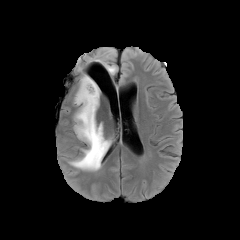
FLAIR MRI.
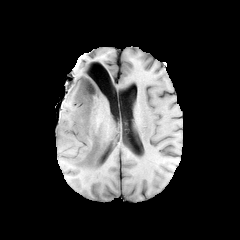
Same slice, T1-weighted magnetic resonance.
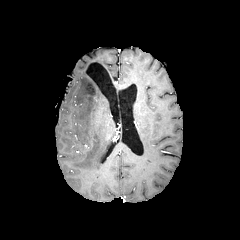
Same slice, post-contrast T1-weighted MR image.
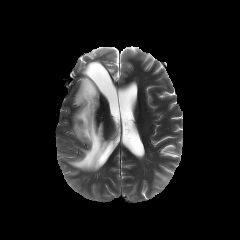
T2-weighted MR.
Brain.
Edema = x1=69, y1=74, x2=111, y2=171; x1=103, y1=61, x2=116, y2=74.